Slice 92/155
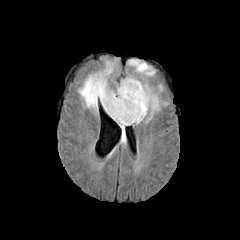
FLAIR magnetic resonance.
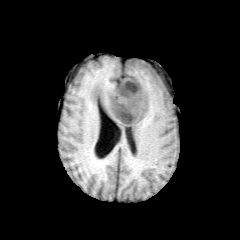
Same slice, T1-weighted MR image.
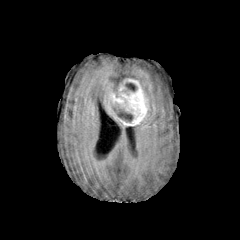
Same slice, post-contrast T1-weighted magnetic resonance.
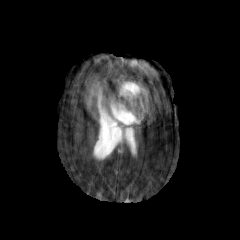
T2-weighted magnetic resonance.
The enhancing tumor lies within box=[108, 77, 149, 126]. 2 edema regions appear at box=[77, 60, 126, 144]; box=[127, 59, 159, 120]. 2 non-enhancing tumor core regions are located at box=[113, 106, 133, 122]; box=[123, 83, 137, 92].